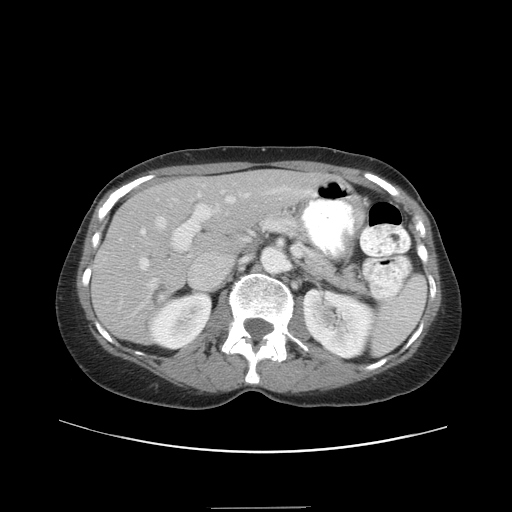
Abdomen | 512x512 px | CT image
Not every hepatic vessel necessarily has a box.
• hepatic vessel: {"x1": 239, "y1": 193, "x2": 248, "y2": 196}, {"x1": 221, "y1": 190, "x2": 224, "y2": 192}, {"x1": 268, "y1": 188, "x2": 288, "y2": 193}, {"x1": 216, "y1": 206, "x2": 218, "y2": 211}, {"x1": 141, "y1": 229, "x2": 145, "y2": 234}, {"x1": 226, "y1": 196, "x2": 234, "y2": 202}, {"x1": 148, "y1": 278, "x2": 156, "y2": 288}, {"x1": 198, "y1": 192, "x2": 200, "y2": 196}, {"x1": 156, "y1": 217, "x2": 165, "y2": 227}, {"x1": 173, "y1": 204, "x2": 211, "y2": 249}, {"x1": 140, "y1": 258, "x2": 148, "y2": 269}